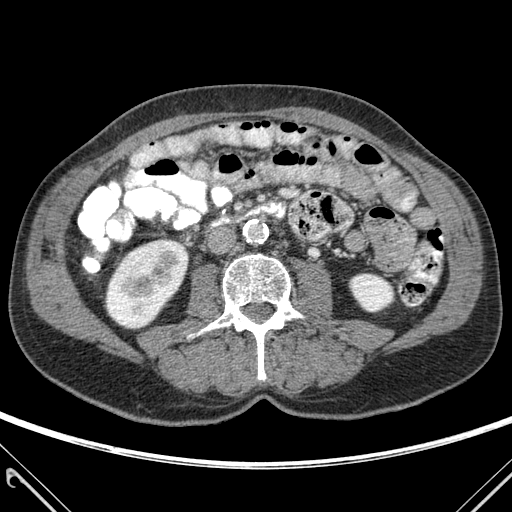
CT scan slice
Kidney = 351 274 392 310, 107 240 186 327.
Bone = 198 254 302 379.